512x512 | CT | Slice index 127 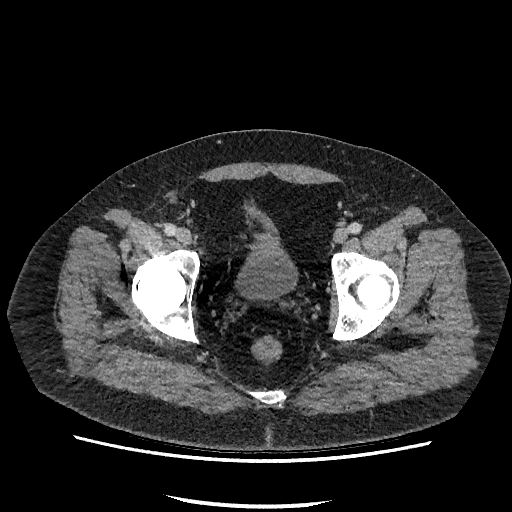
urinary_bladder:
  - 235 202 298 300